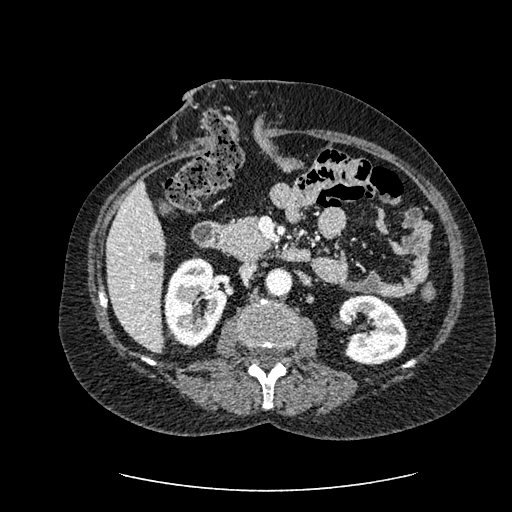 Liver. CT. Kidney: bbox=[165, 259, 226, 345]; bbox=[340, 296, 406, 363].
Liver: bbox=[106, 179, 165, 352].
Focal liver lesion: bbox=[149, 253, 162, 264].